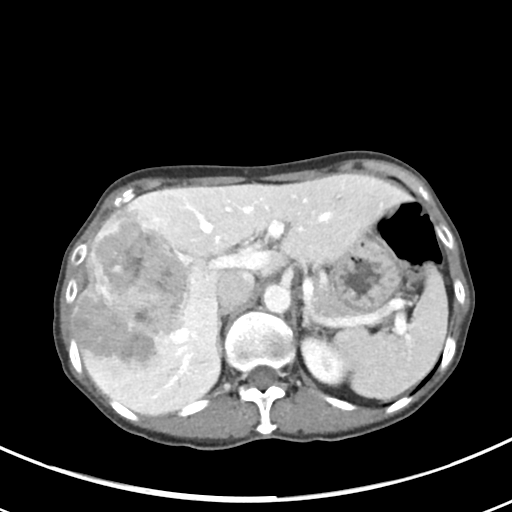

Abdomen; CT slice

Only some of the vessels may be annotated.
Segmented structures:
• liver tumor: bbox=[74, 205, 194, 372]
• hepatic vessel: bbox=[236, 250, 267, 263]; bbox=[172, 330, 187, 341]; bbox=[270, 225, 280, 231]; bbox=[216, 263, 220, 265]